CT
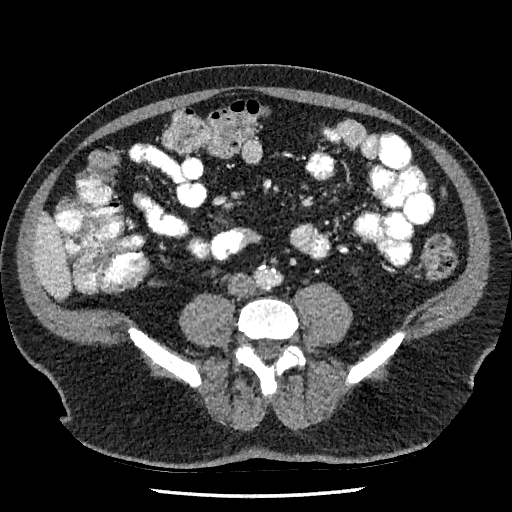

Liver: bounding box x1=35 y1=213 x2=70 y2=297.